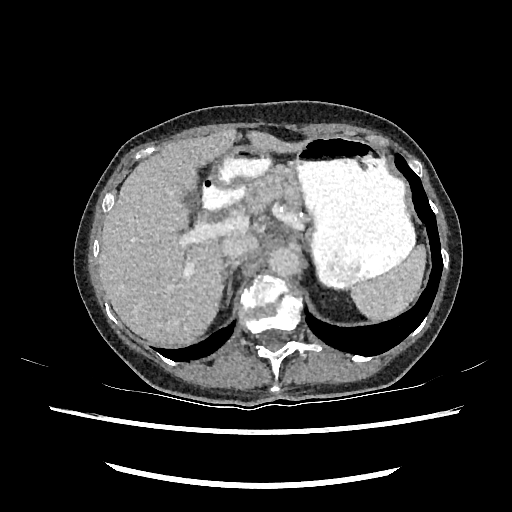 CT slice

2 liver regions are bounded by region(251, 132, 302, 151); region(99, 129, 236, 345).